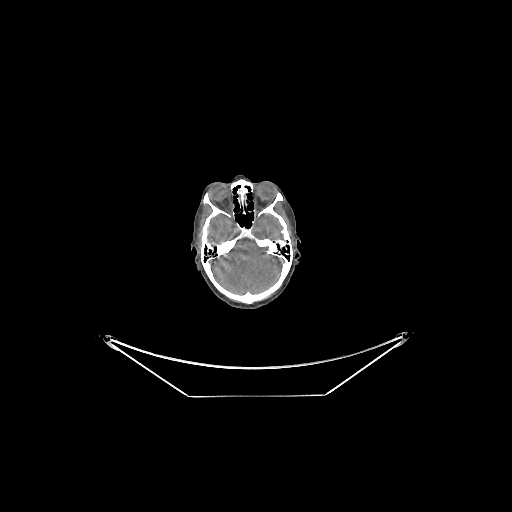 Computed tomography, Brain
Brain at <bbox>251, 213, 283, 240</bbox>, <bbox>209, 239, 283, 294</bbox>, <bbox>207, 213, 241, 244</bbox>.